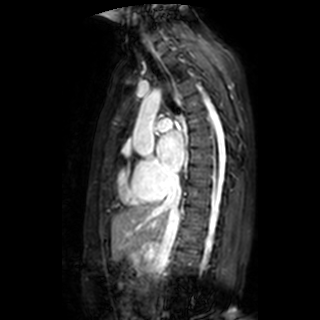

MRI | Cardiac
Left atrium at x1=157 y1=131 x2=184 y2=171.